CT slice. 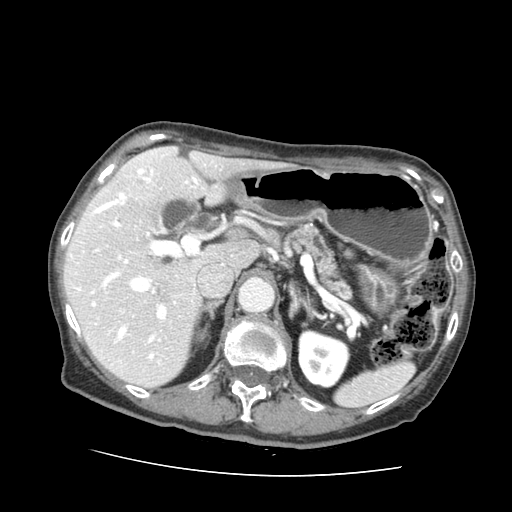 pancreas: <bbox>292, 223, 352, 299</bbox>